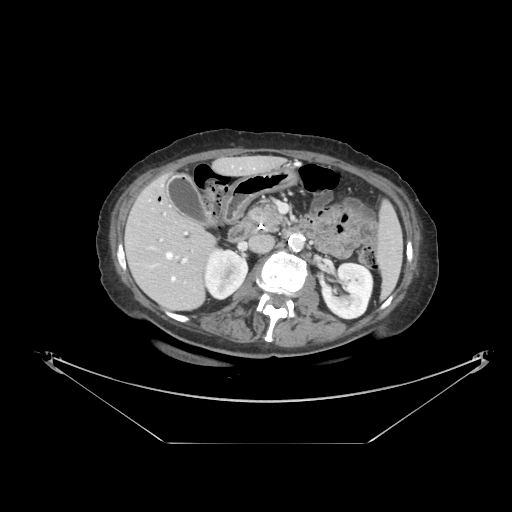

CT slice | 512x512

The pancreas lies within box(250, 203, 284, 231). The pancreatic tumor lies within box(264, 205, 281, 229).